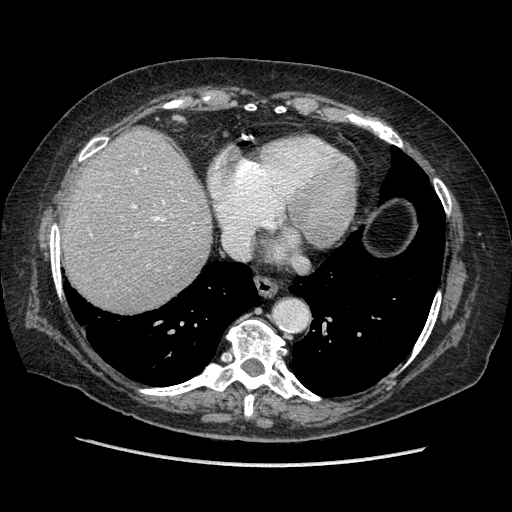
CT, Abdomen
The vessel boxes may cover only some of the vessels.
Hepatic vessel: bounding box left=133, top=205, right=135, bottom=207; left=153, top=216, right=163, bottom=220.